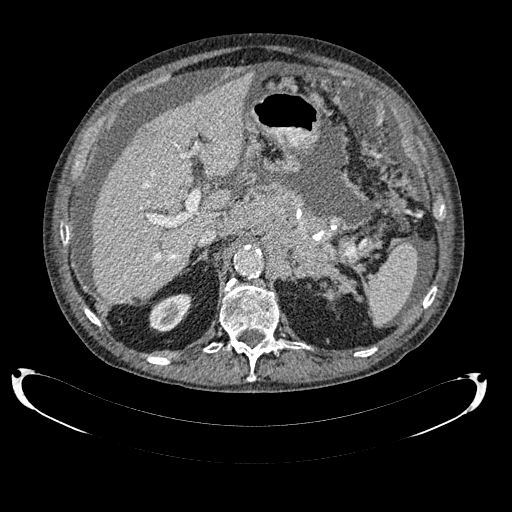 CT image
Liver: bounding box 93, 72, 253, 305; 210, 189, 229, 207.
Liver lesion: bounding box 137, 125, 154, 144.
Kidney: bounding box 150, 294, 190, 331.